MR image. 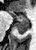
Segmented structures:
• posterior hippocampus: (x1=15, y1=23, x2=28, y2=34)
• anterior hippocampus: (x1=9, y1=10, x2=28, y2=22)